CT scan slice | Field of view 399x399 mm | 512x512 px | Slice 121/151 | Abdomen
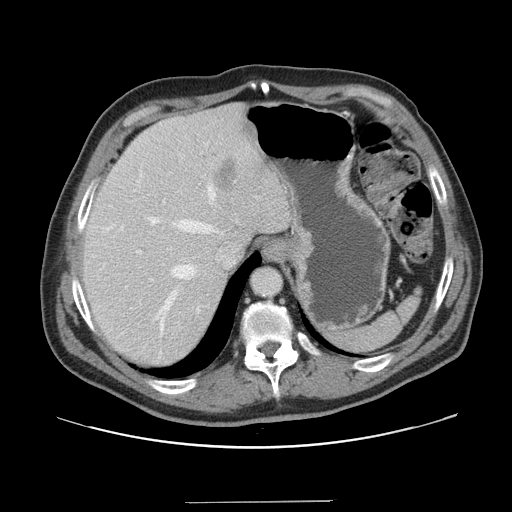
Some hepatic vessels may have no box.
The liver tumor is at 214 158 237 191. 6 hepatic vessel regions are located at 136 250 141 253, 208 184 214 200, 172 219 216 232, 157 290 176 332, 172 265 194 278, 147 217 159 224.